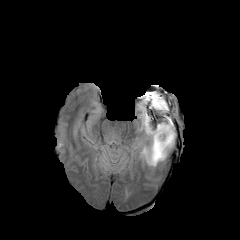
FLAIR MRI.
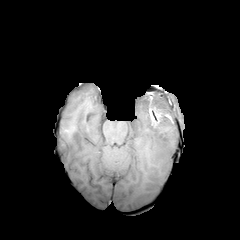
T1-weighted MRI.
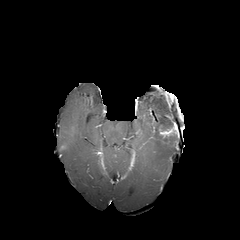
Post-contrast T1-weighted magnetic resonance.
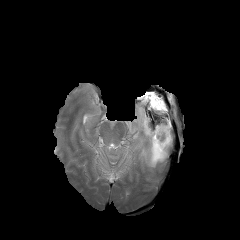
T2-weighted MR image.
Head
Findings:
• enhancing tumor: (x1=160, y1=129, x2=171, y2=137)
• edema: (x1=93, y1=92, x2=175, y2=170)
• non-enhancing tumor core: (x1=135, y1=101, x2=166, y2=139)